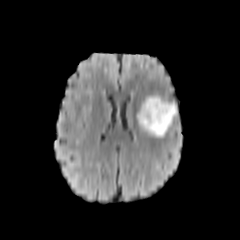
FLAIR MRI.
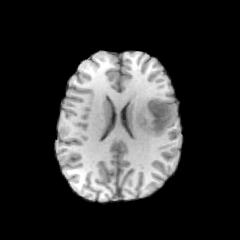
T1-weighted MR.
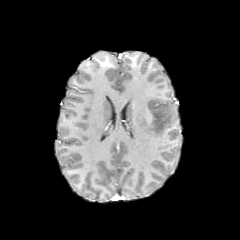
Post-contrast T1-weighted MR.
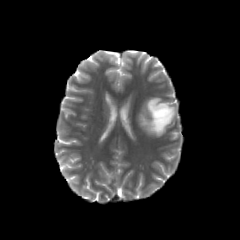
T2-weighted MRI.
240x240.
The edema appears at x1=137, y1=95, x2=167, y2=136. The non-enhancing tumor core is at x1=147, y1=98, x2=175, y2=132.